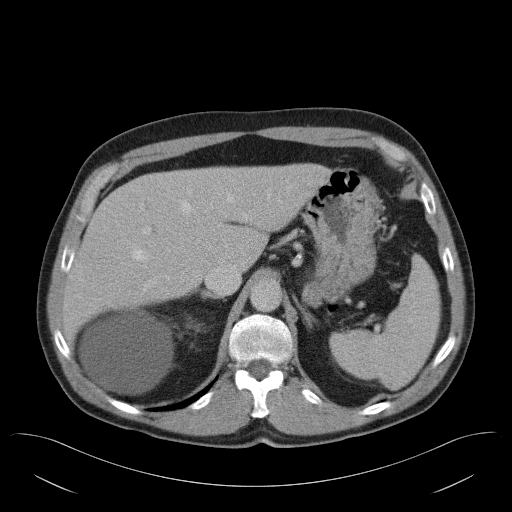 CT slice | Abdomen

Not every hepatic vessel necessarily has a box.
Segmented structures:
* hepatic vessel: bbox(227, 193, 233, 202); bbox(95, 298, 100, 300); bbox(90, 304, 92, 305); bbox(182, 200, 193, 214); bbox(143, 226, 150, 233); bbox(167, 277, 168, 278); bbox(268, 195, 269, 197); bbox(140, 204, 142, 209); bbox(144, 281, 155, 289); bbox(133, 250, 137, 257); bbox(140, 253, 145, 258)